FLAIR MR.
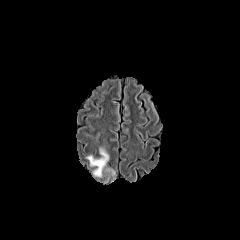
T1-weighted MRI.
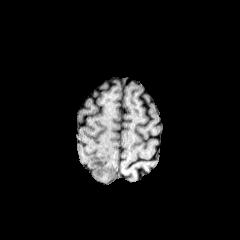
Post-contrast T1-weighted MR image.
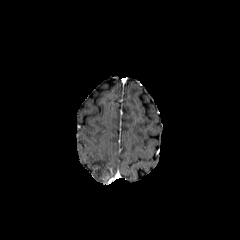
T2-weighted magnetic resonance.
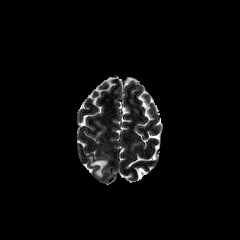
Brain.
edema: [x1=87, y1=148, x2=109, y2=175] | non-enhancing tumor core: [x1=99, y1=170, x2=114, y2=184]